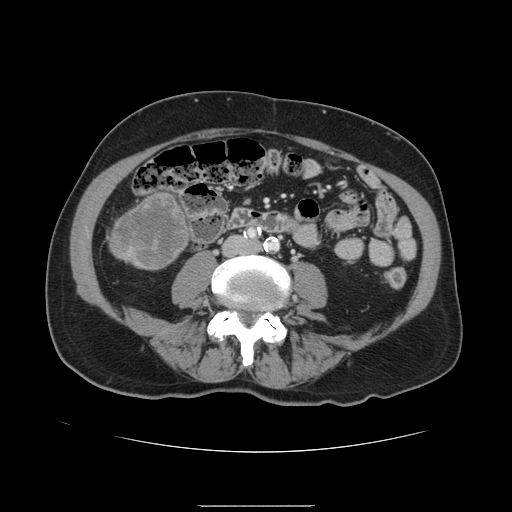
Liver; Computed tomography
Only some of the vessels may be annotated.
Liver tumor: bounding box 113,194,187,268.